Slice 85 of 155. Field of view 240 mm wide, 1.00 mm slice spacing.
FLAIR MR.
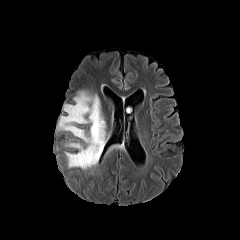
T1-weighted MR.
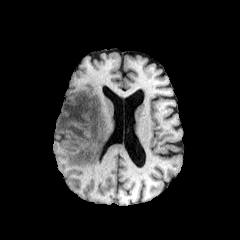
Post-contrast T1-weighted magnetic resonance.
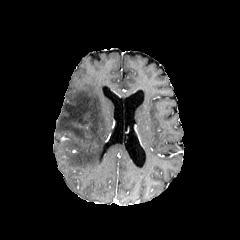
T2-weighted MRI.
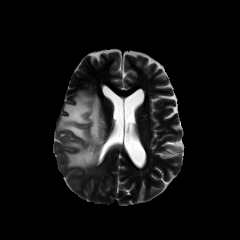
Findings:
• edema: [57, 90, 107, 170]